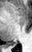

Magnetic resonance, Image size 32x52
Posterior hippocampus — 12, 43, 16, 44.